Slice index 98, Image size 240x240
FLAIR MRI.
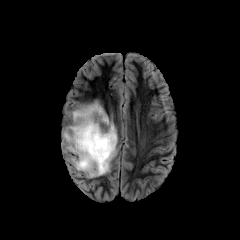
T1-weighted MR.
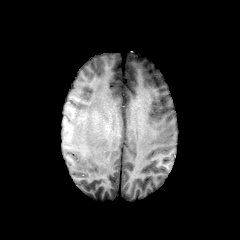
Post-contrast T1-weighted MR.
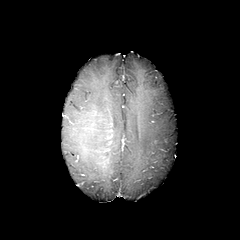
T2-weighted MRI.
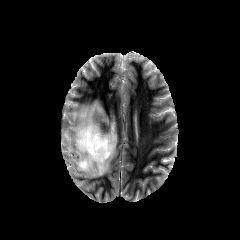
Annotated regions:
- edema: 64,101,117,177
- non-enhancing tumor core: 86,128,93,139